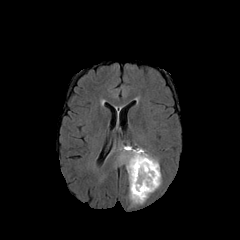
FLAIR MR image.
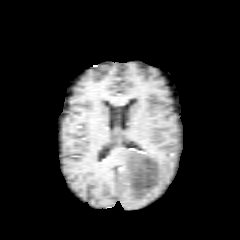
T1-weighted MR image of the same slice.
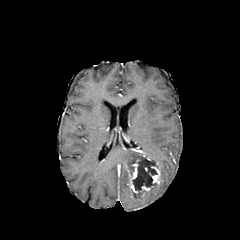
Same slice, post-contrast T1-weighted MRI.
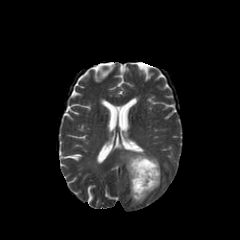
T2-weighted magnetic resonance.
enhancing tumor: box=[130, 159, 153, 198]; box=[151, 166, 160, 184] | edema: box=[118, 144, 137, 190]; box=[139, 148, 160, 172]; box=[128, 175, 161, 204] | non-enhancing tumor core: box=[126, 153, 156, 191]; box=[130, 190, 140, 199]